Slice index 79 | Head
FLAIR MRI.
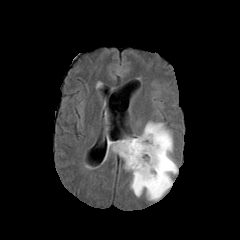
T1-weighted MR.
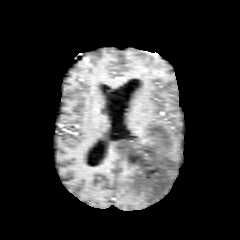
Post-contrast T1-weighted MR.
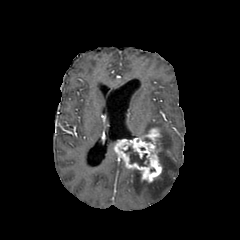
T2-weighted MR.
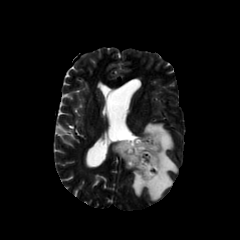
Enhancing tumor: bounding box (left=114, top=127, right=162, bottom=182).
Edema: bounding box (left=107, top=136, right=115, bottom=152), (left=125, top=121, right=178, bottom=201).
Non-enhancing tumor core: bounding box (left=126, top=147, right=146, bottom=165), (left=135, top=169, right=157, bottom=184).